Slice 144 of 722; Computed tomography; Image size 512x512; Pelvis

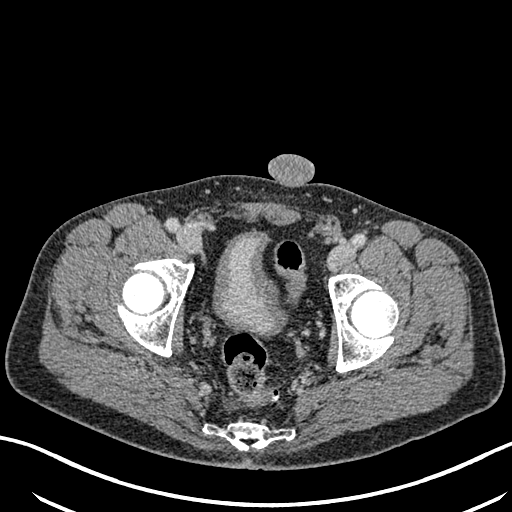
<segmentation>
  <urinary_bladder>{"x1": 219, "y1": 235, "x2": 275, "y2": 333}</urinary_bladder>
</segmentation>